CT.

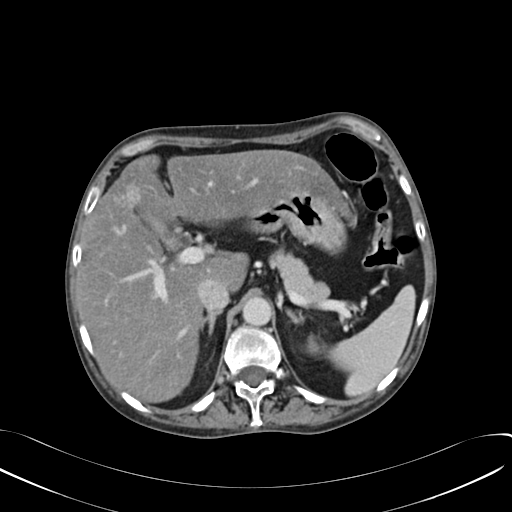

Liver — [79,149,350,403].
Hepatic lesion — [122,184,140,208].